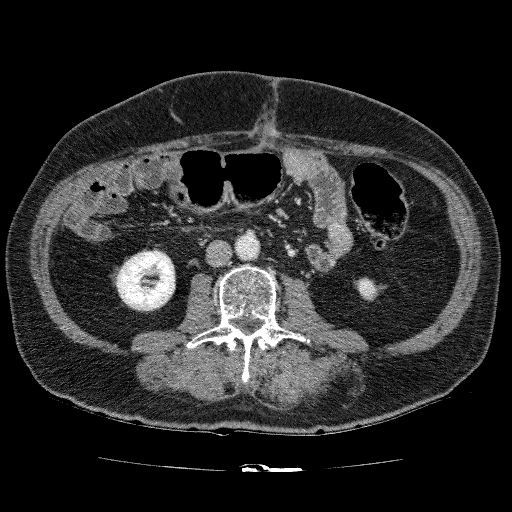 Abdomen | Computed tomography | 512x512 px
2 kidney regions are located at <box>116,250,175,310</box>, <box>357,278,376,299</box>.